FLAIR MR.
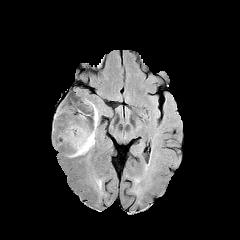
T1-weighted magnetic resonance.
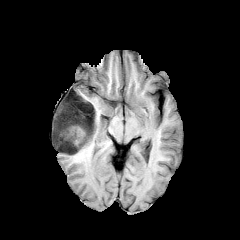
Post-contrast T1-weighted MR image.
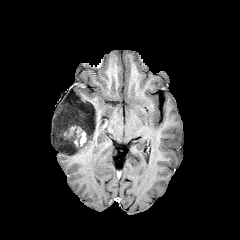
T2-weighted MR image.
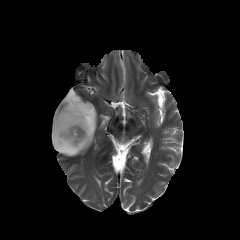
Brain.
Edema = (x1=67, y1=140, x2=95, y2=156).
Non-enhancing tumor core = (x1=53, y1=98, x2=97, y2=155).
Enhancing tumor = (x1=79, y1=130, x2=86, y2=146).